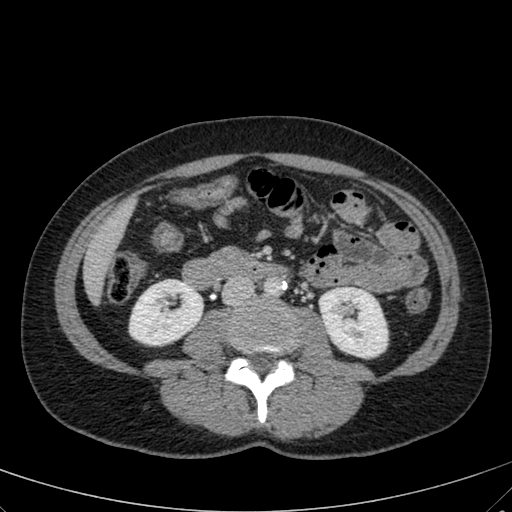
Computed tomography; Liver; 512x512

2 kidney regions are bounded by (320, 288, 387, 357), (130, 280, 202, 344). The liver lies within (83, 205, 130, 304).